FLAIR MRI.
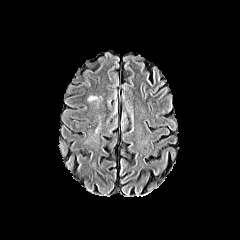
T1-weighted magnetic resonance.
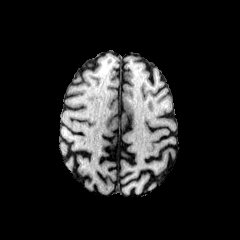
Post-contrast T1-weighted MRI.
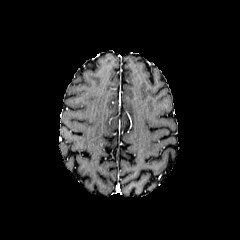
T2-weighted MRI.
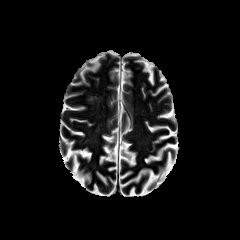
- edema: bbox(87, 95, 98, 101)